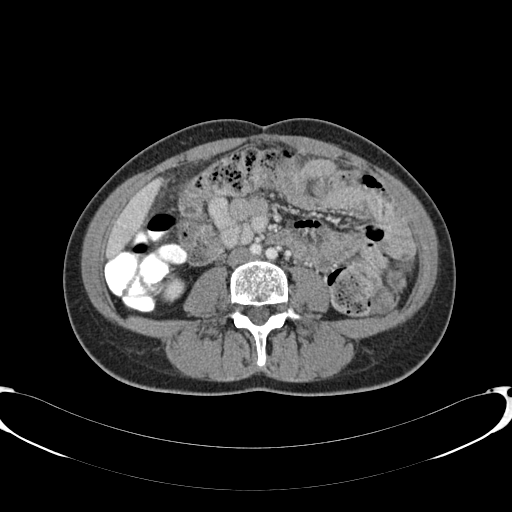 CT image
liver: [107,180,161,258]